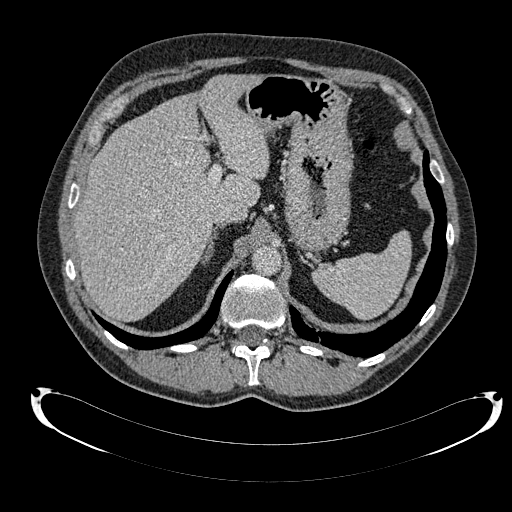 CT slice

Liver: region(75, 75, 268, 320).